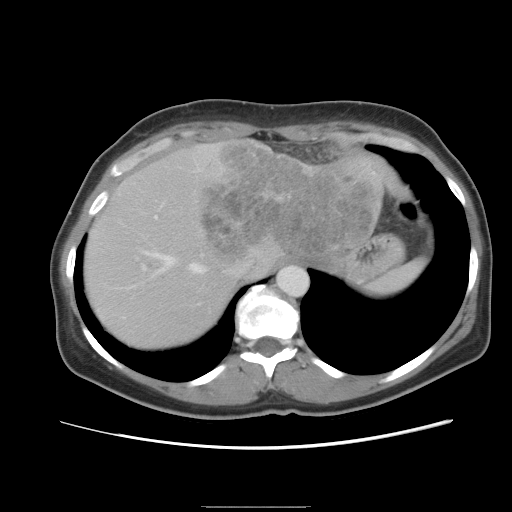 CT slice | 512x512

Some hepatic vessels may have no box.
liver tumor: [x1=194, y1=141, x2=383, y2=269] | hepatic vessel: [x1=141, y1=265, x2=144, y2=267], [x1=189, y1=263, x2=203, y2=272], [x1=224, y1=253, x2=262, y2=276], [x1=256, y1=268, x2=261, y2=274], [x1=145, y1=250, x2=172, y2=268]